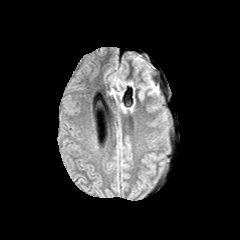
FLAIR MR image.
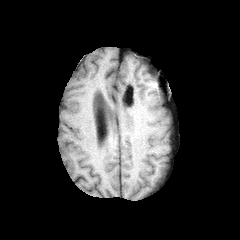
T1-weighted MRI of the same slice.
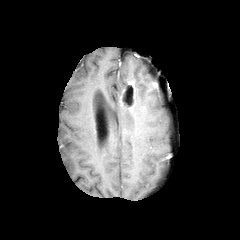
Post-contrast T1-weighted magnetic resonance of the same slice.
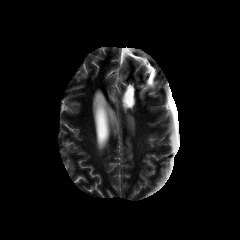
T2-weighted magnetic resonance of the same slice.
240x240; Brain
edema:
  - [x1=139, y1=81, x2=155, y2=97]